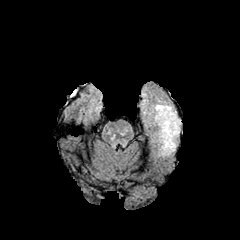
FLAIR MR.
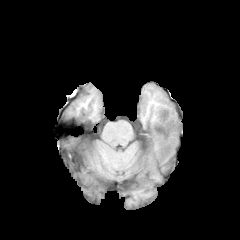
T1-weighted MR.
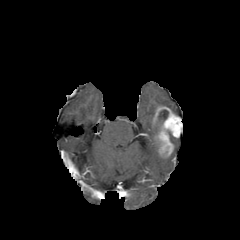
Post-contrast T1-weighted MRI of the same slice.
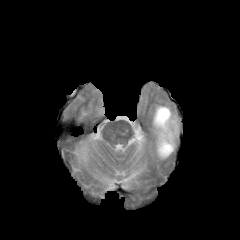
T2-weighted MR image.
Non-enhancing tumor core: bounding box box=[159, 110, 168, 118].
Edema: bounding box box=[149, 102, 173, 120].
Enhancing tumor: bounding box box=[152, 105, 182, 158].